FLAIR MR image.
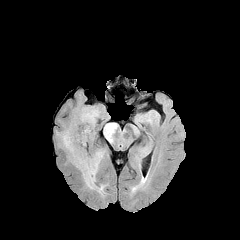
T1-weighted MRI.
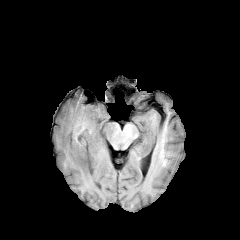
Post-contrast T1-weighted magnetic resonance.
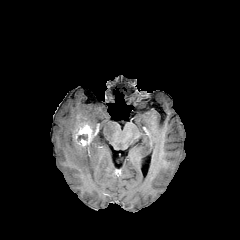
T2-weighted MRI.
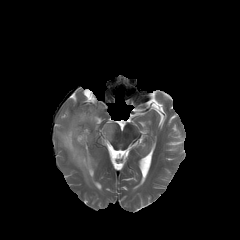
Image size 240x240
Annotated regions:
* enhancing tumor: l=73, t=125, r=92, b=146
* edema: l=60, t=129, r=104, b=194; l=79, t=106, r=100, b=125; l=103, t=123, r=115, b=142